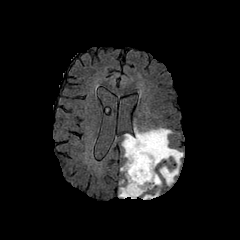
FLAIR MR.
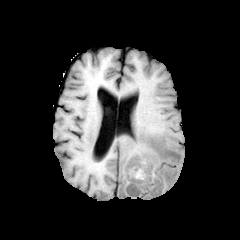
Same slice, T1-weighted MR image.
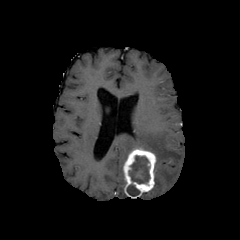
Post-contrast T1-weighted MRI of the same slice.
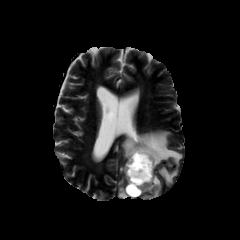
T2-weighted magnetic resonance.
240x240 | Head
2 non-enhancing tumor core regions appear at 131, 156, 149, 183; 127, 185, 139, 195. The enhancing tumor is at 122, 146, 157, 198. 3 edema regions appear at 143, 173, 162, 199; 118, 186, 127, 198; 122, 127, 182, 185.